Slice index 108; Brain
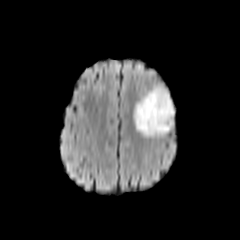
FLAIR magnetic resonance.
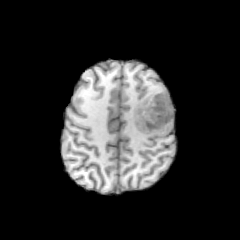
T1-weighted MR image of the same slice.
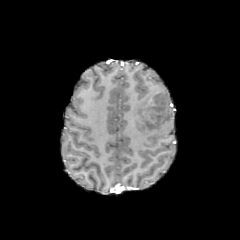
Post-contrast T1-weighted MR image.
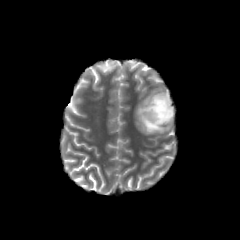
T2-weighted MR of the same slice.
Edema at [x1=131, y1=83, x2=175, y2=138].
Non-enhancing tumor core at [x1=141, y1=93, x2=172, y2=129].